240x240. Slice index 78.
FLAIR MR image.
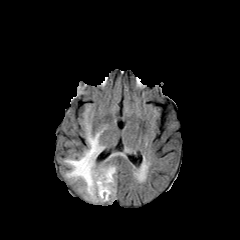
T1-weighted MR.
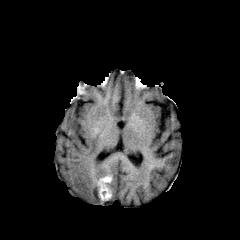
Post-contrast T1-weighted MR image.
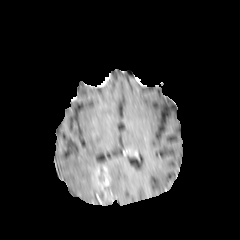
T2-weighted MR image.
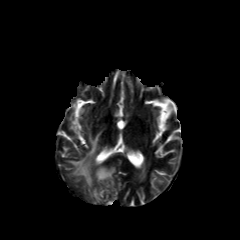
Edema: bounding box box(106, 164, 116, 201); box(64, 123, 105, 203).
Enhancing tumor: bounding box box(103, 166, 109, 185); box(94, 167, 101, 183).
Non-enhancing tumor core: bounding box box(94, 180, 112, 201).